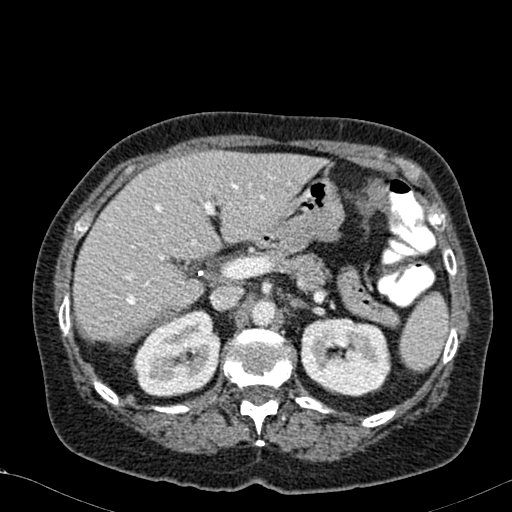 CT, 512x512 px
<segmentation>
  <hepatic_lesion>147:307:176:327</hepatic_lesion>
  <liver>74:151:327:344</liver>
  <kidney>301:319:389:395, 134:311:219:395</kidney>
</segmentation>